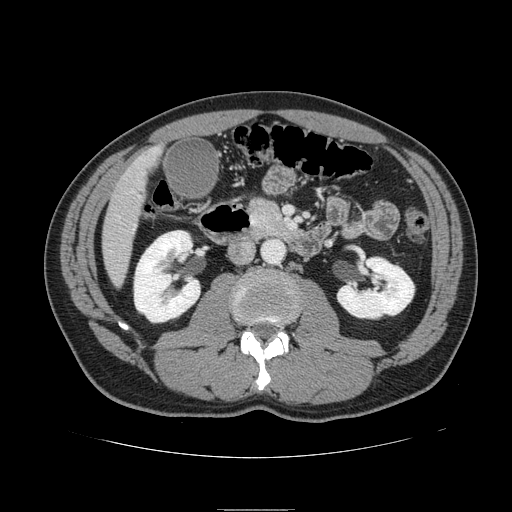 CT. 512x512 px.
pancreas: x1=249 y1=198 x2=296 y2=238